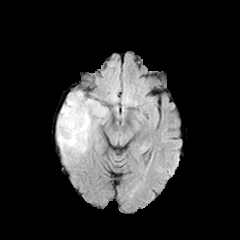
FLAIR MRI.
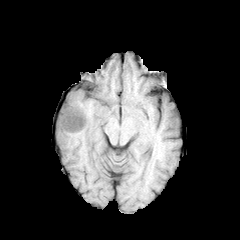
T1-weighted magnetic resonance.
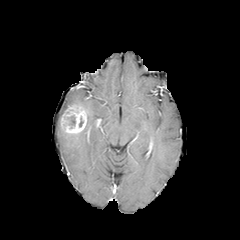
Post-contrast T1-weighted MRI.
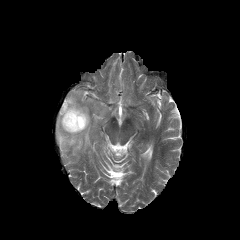
Same slice, T2-weighted MR.
Image size 240x240
The enhancing tumor is bounded by l=60, t=105, r=88, b=133. The edema is bounded by l=57, t=91, r=108, b=164.